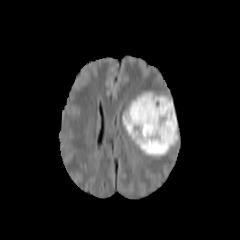
FLAIR magnetic resonance.
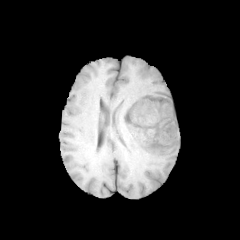
Same slice, T1-weighted MRI.
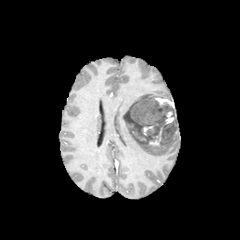
Same slice, post-contrast T1-weighted MRI.
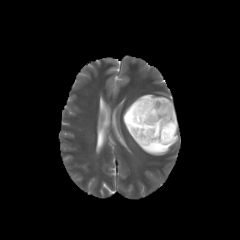
Same slice, T2-weighted MR.
Findings:
* enhancing tumor: x1=148 y1=128 x2=162 y2=145, x1=153 y1=96 x2=173 y2=106, x1=165 y1=111 x2=174 y2=124, x1=142 y1=125 x2=154 y2=136
* edema: x1=123 y1=91 x2=178 y2=156
* non-enhancing tumor core: x1=125 y1=98 x2=178 y2=145